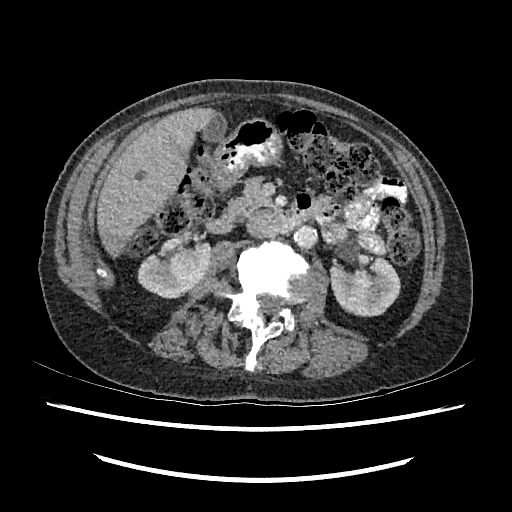
Computed tomography; Image size 512x512

kidney: bbox=[331, 255, 399, 315]; bbox=[139, 244, 210, 297] | focal liver lesion: bbox=[108, 235, 126, 246] | liver: bbox=[99, 107, 213, 256]